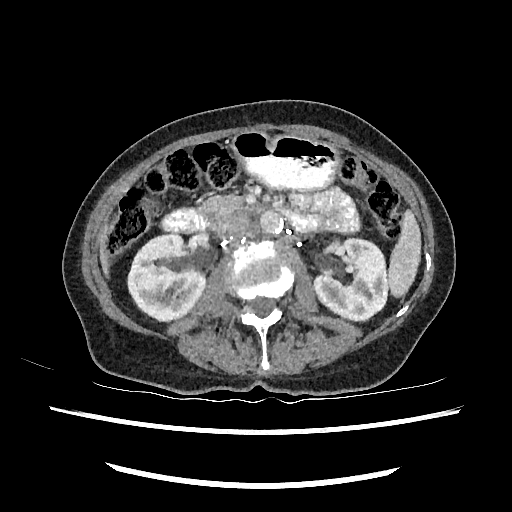 Image size 512x512 | CT scan slice

The liver is located at box(101, 233, 107, 269). 2 kidney regions are located at box(128, 235, 205, 320); box(315, 239, 387, 320).